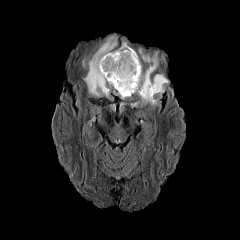
FLAIR magnetic resonance.
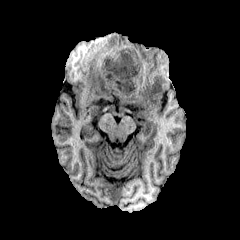
Same slice, T1-weighted MRI.
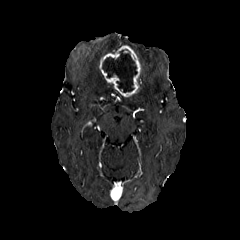
Same slice, post-contrast T1-weighted MR.
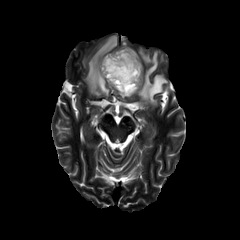
Same slice, T2-weighted magnetic resonance.
240x240 px | Head
Annotated regions:
- non-enhancing tumor core: rect(102, 50, 136, 92)
- edema: rect(82, 36, 117, 97); rect(130, 49, 167, 107)
- enhancing tumor: rect(98, 43, 142, 99)